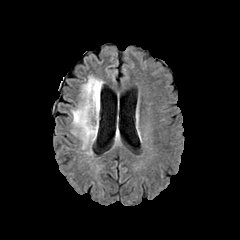
FLAIR MR.
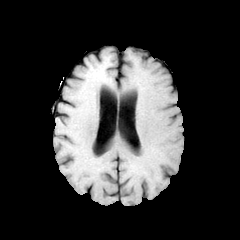
T1-weighted MR image.
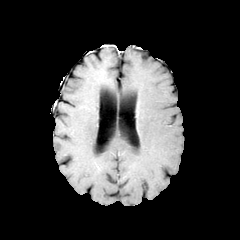
Post-contrast T1-weighted magnetic resonance.
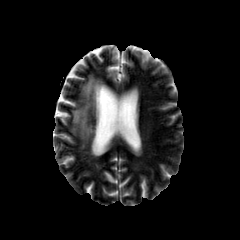
T2-weighted MR.
Brain, Image size 240x240
The edema lies within 71, 76, 103, 155.